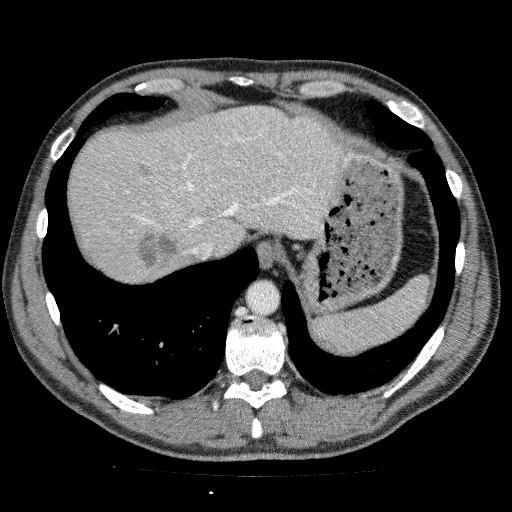
CT scan slice, 512x512 px
Liver: bounding box 69, 105, 344, 284.
Focal liver lesion: bounding box 136, 231, 180, 276; 136, 161, 151, 175; 265, 173, 278, 185.